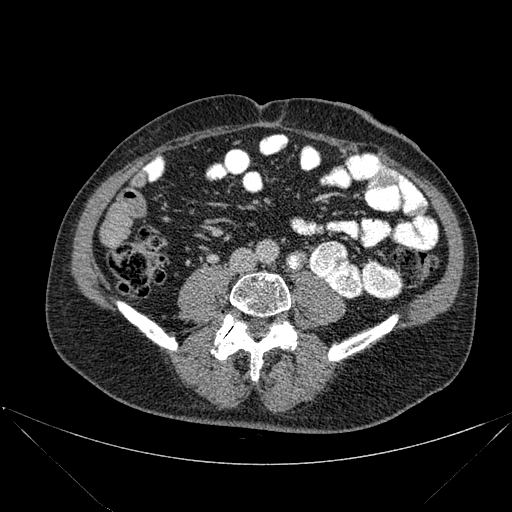

512x512 px | Computed tomography
<segmentation>
  <bone><box>328,315,397,360</box>, <box>212,315,296,380</box>, <box>230,273,290,316</box>, <box>117,302,177,350</box></bone>
</segmentation>